Brain, Image width 240 mm, 240x240 px
FLAIR MRI.
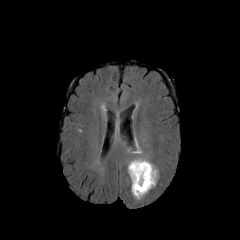
T1-weighted MR image.
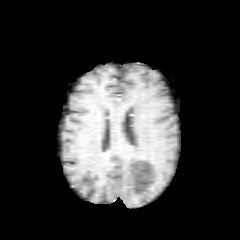
Post-contrast T1-weighted MR.
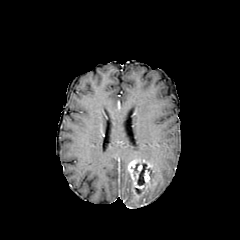
T2-weighted MR image.
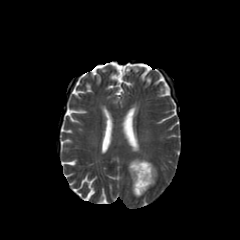
Edema: bounding box [127,158,158,199], [132,135,142,153].
Non-enhancing tumor core: bounding box [137,163,146,185].
Enhancing tumor: bounding box [128,160,151,190].